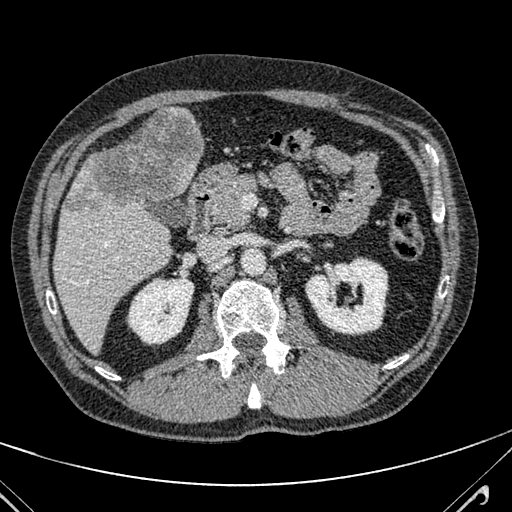 Abdomen, CT image
* hepatic lesion: bbox(67, 109, 199, 210)
* liver: bbox(172, 159, 197, 194); bbox(53, 199, 170, 351); bbox(68, 158, 90, 198)